CT

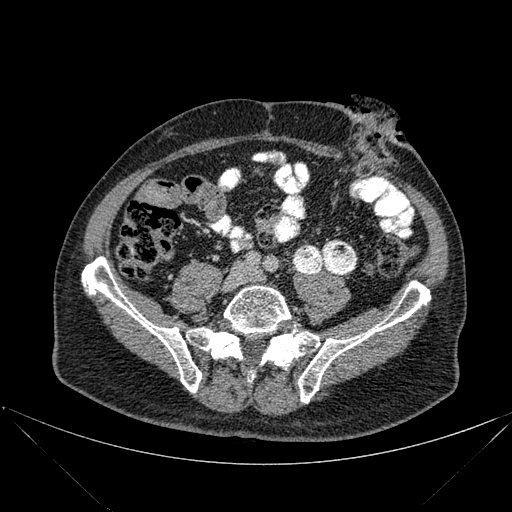 • bone: (left=82, top=257, right=201, bottom=392), (left=260, top=281, right=430, bottom=402), (left=224, top=286, right=290, bottom=332), (left=248, top=371, right=254, bottom=381), (left=186, top=327, right=242, bottom=359)